Abdomen. Image size 512x512. CT scan slice. Slice 58 of 88.

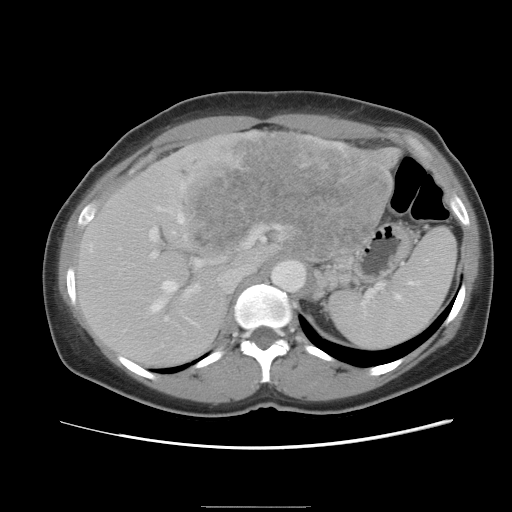

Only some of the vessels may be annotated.
Liver tumor — <box>178,134,387,258</box>.
Hepatic vessel — <box>208,256,225,264</box>, <box>217,227,264,291</box>, <box>194,259,204,265</box>, <box>184,283,197,295</box>, <box>156,206,162,209</box>, <box>150,300,162,311</box>, <box>186,318,194,322</box>, <box>151,251,156,256</box>, <box>90,244,91,246</box>, <box>164,316,167,319</box>, <box>161,280,175,293</box>, <box>177,214,178,220</box>, <box>149,226,156,240</box>.